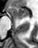

MR

{"anterior_hippocampus": ["(8,6,29,19)"]}